FLAIR MRI.
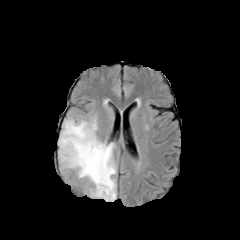
T1-weighted magnetic resonance.
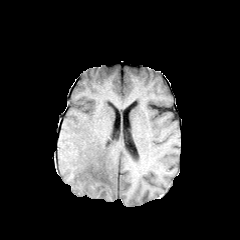
Post-contrast T1-weighted MR.
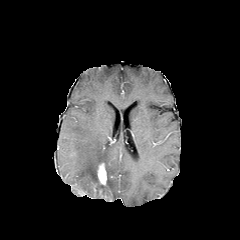
T2-weighted MRI.
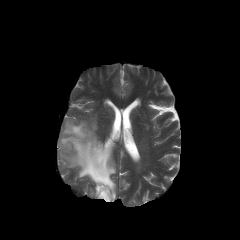
Brain.
Findings:
• edema: (x1=58, y1=117, x2=116, y2=201)
• enhancing tumor: (x1=97, y1=163, x2=106, y2=185)
• non-enhancing tumor core: (x1=87, y1=161, x2=113, y2=199)